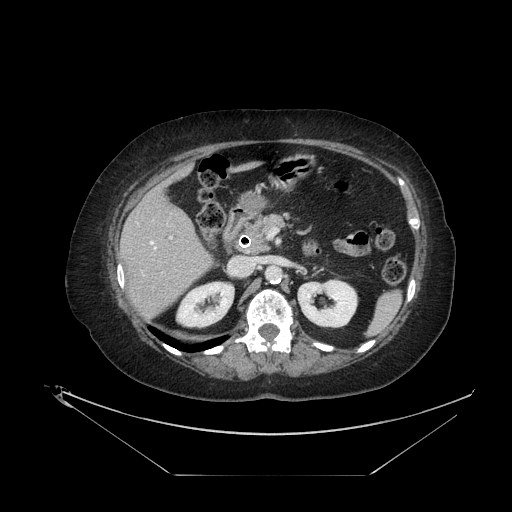 Abdomen | CT slice
The pancreas is at [241, 214, 291, 254].